Field of view 192x192 mm
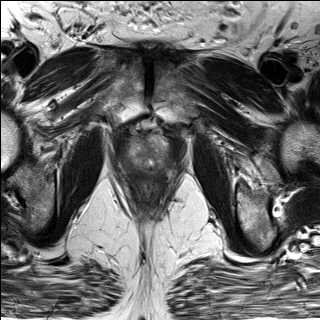
T2-weighted MR.
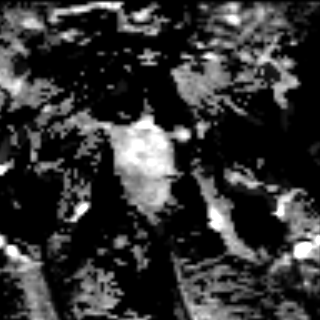
ADC MRI.
The prostate transition zone is at x1=121 y1=135 x2=178 y2=178.